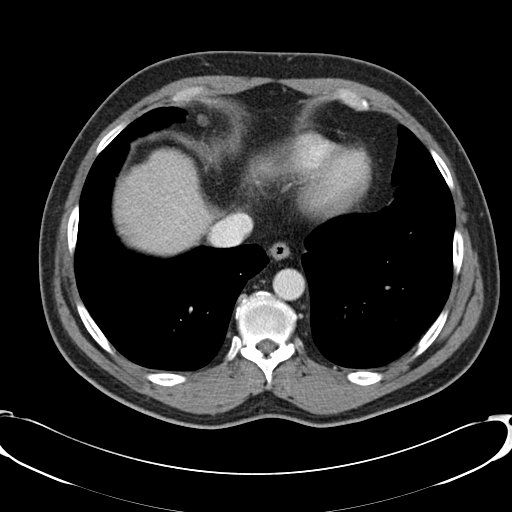

Abdomen, CT slice
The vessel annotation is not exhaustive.
hepatic vessel: rect(181, 227, 185, 229); rect(177, 234, 179, 236); rect(166, 197, 167, 199)